CT. Abdomen. 512x512.

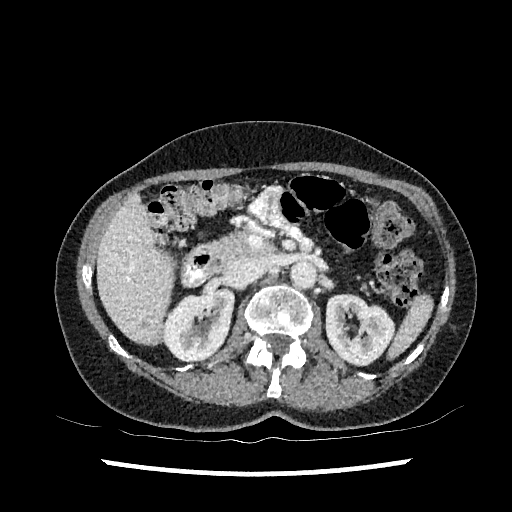

2 kidney regions are bounded by 326, 295, 393, 364; 164, 283, 233, 360. The liver lesion is at 142, 320, 149, 328. The liver is bounded by 97, 193, 174, 343.